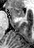
Hippocampus; MR
The anterior hippocampus is bounded by x1=11, y1=7, x2=24, y2=16.